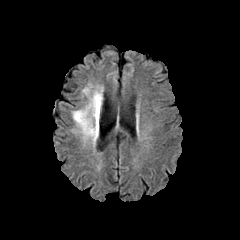
FLAIR MR.
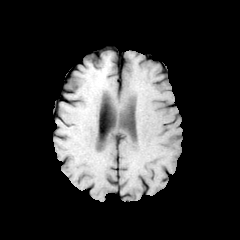
Same slice, T1-weighted MR.
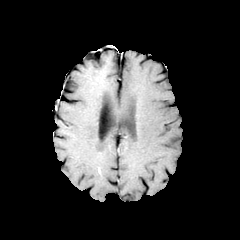
Post-contrast T1-weighted MRI.
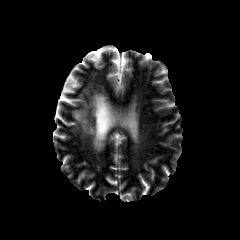
T2-weighted MR image.
240x240 px
Edema — 72:82:103:147.